CT slice
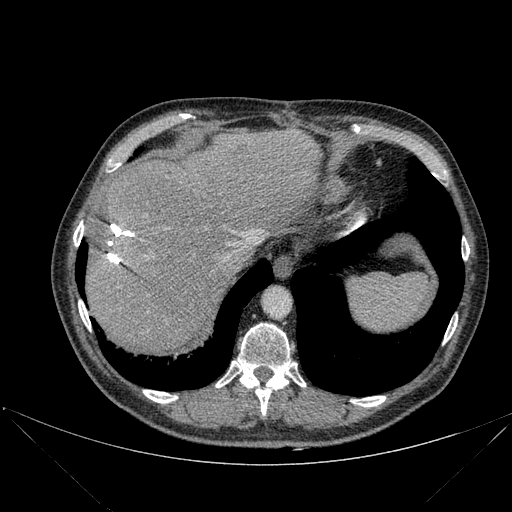
Liver: 244 244 250 265, 85 130 321 353.
Bone: 443 319 457 344, 351 396 385 406, 462 237 469 259, 73 221 83 246, 109 160 120 170, 215 323 305 414, 143 390 177 403, 78 300 90 330.
Lung: 75 240 87 299, 291 157 464 395, 94 259 273 390.